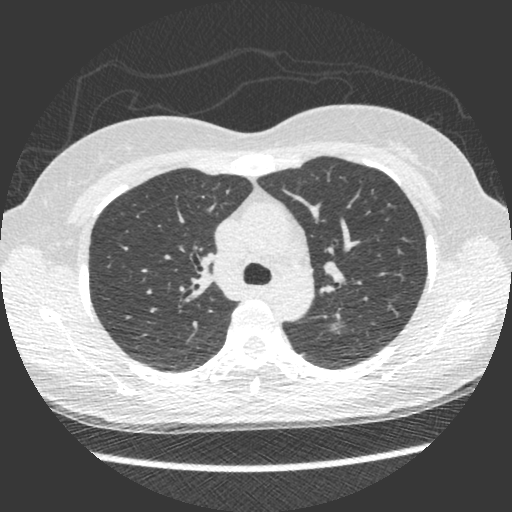

Image size 512x512; CT slice

lung tumor: <box>329,320,346,334</box>